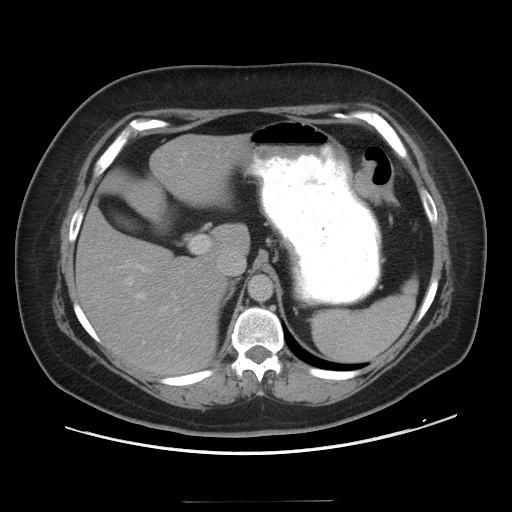 CT image | 512x512

The colon tumor appears at {"x1": 355, "y1": 161, "x2": 396, "y2": 203}.